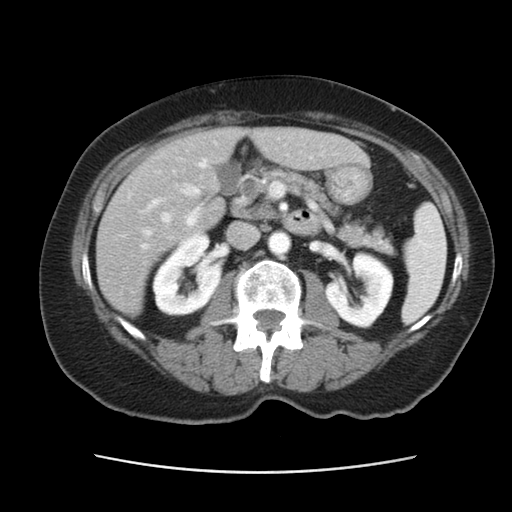

CT image | 512x512 | Liver

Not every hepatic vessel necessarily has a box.
hepatic vessel: (142, 245, 147, 249), (184, 187, 199, 195), (144, 230, 150, 235), (226, 247, 226, 252), (244, 227, 255, 234), (275, 185, 283, 193), (200, 161, 206, 167), (186, 211, 197, 225), (162, 213, 169, 221), (147, 199, 159, 210)